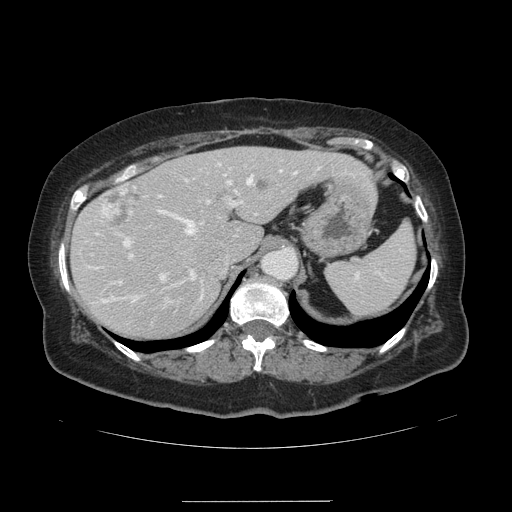
Abdomen. CT image.

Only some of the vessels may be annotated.
The liver tumor is at 101 184 139 227. 15 hepatic vessel regions appear at 129 253 131 257, 118 233 120 234, 279 169 281 170, 246 176 251 183, 227 180 230 182, 160 210 194 232, 115 280 121 283, 218 162 219 164, 229 201 241 205, 294 172 295 173, 206 200 209 202, 159 274 166 280, 164 298 170 304, 124 238 129 245, 158 195 160 196.